Abdomen; 512x512 px; Computed tomography; Slice 63/98

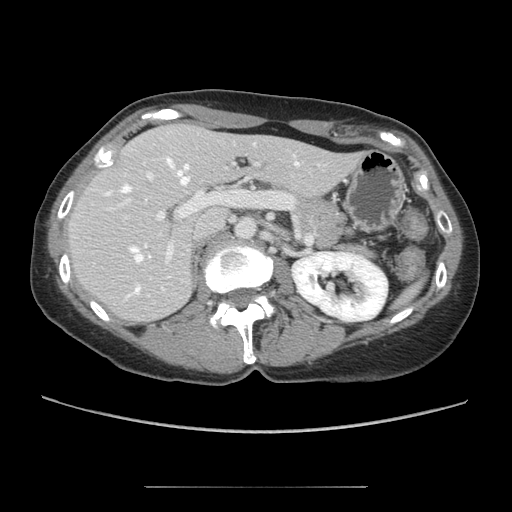 Annotated regions:
- pancreas: (293,195,349,249)